FLAIR MRI.
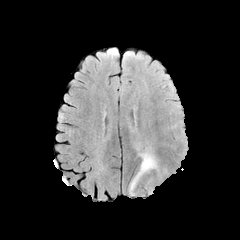
T1-weighted MRI.
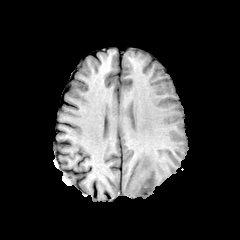
Post-contrast T1-weighted MR image.
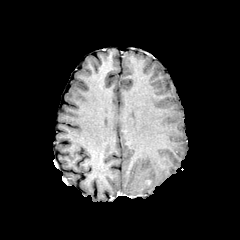
T2-weighted MRI.
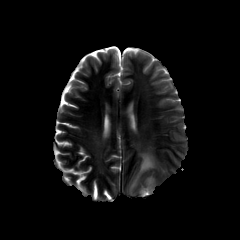
Image size 240x240, Brain
Edema: bounding box [128,152,158,195].